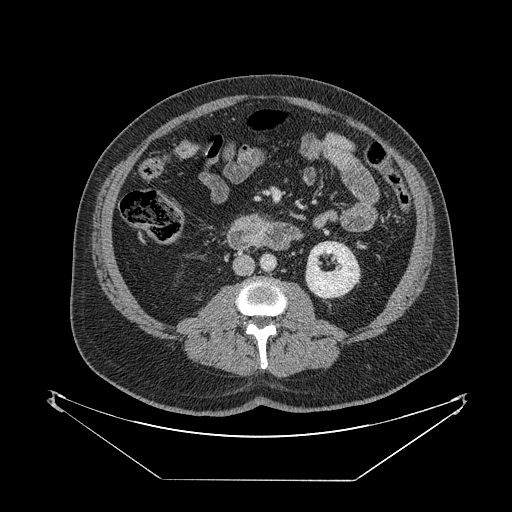 Computed tomography
Findings:
* pancreatic tumor: (x1=243, y1=216, x2=263, y2=232)